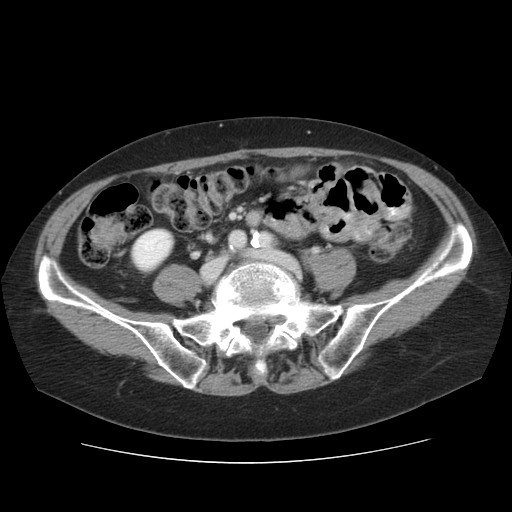
Abdomen. CT slice.

kidney:
  - bbox=[133, 230, 171, 267]
bone:
  - bbox=[38, 219, 471, 390]